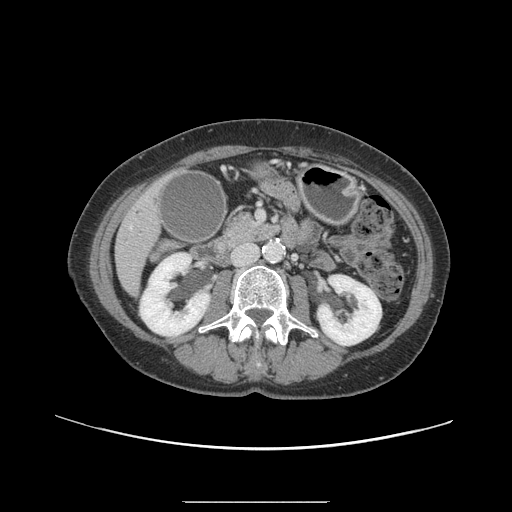 Abdomen. CT slice.

The pancreas is located at <bbox>225, 213, 278, 245</bbox>.